Brain; Slice 92/155
FLAIR magnetic resonance.
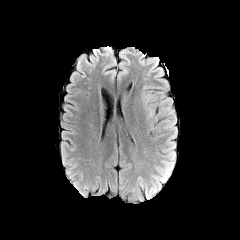
T1-weighted MR image.
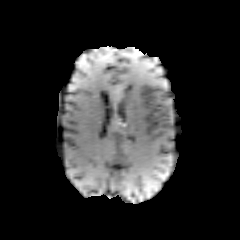
Post-contrast T1-weighted MRI.
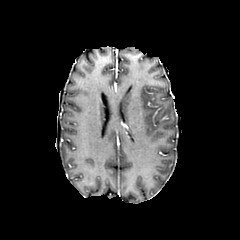
T2-weighted magnetic resonance.
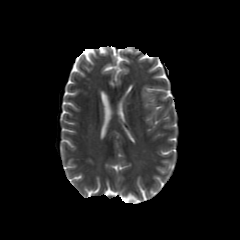
edema: x1=164, y1=117, x2=177, y2=142; x1=161, y1=103, x2=174, y2=115